Slice 115 of 155
FLAIR MR image.
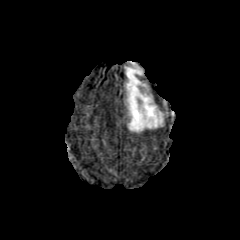
T1-weighted MRI.
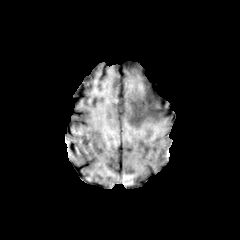
Post-contrast T1-weighted MR image.
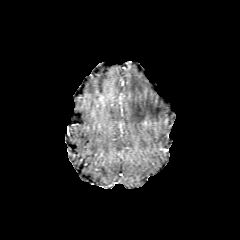
T2-weighted MR.
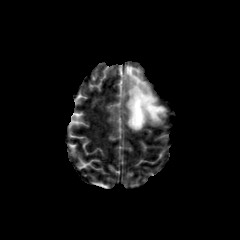
Edema = region(124, 64, 163, 132).